Slice 63/155. Image size 240x240.
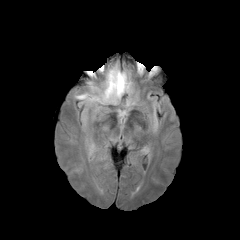
FLAIR MR.
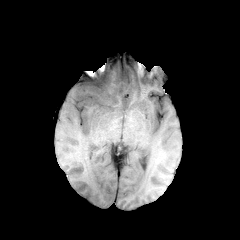
T1-weighted MR of the same slice.
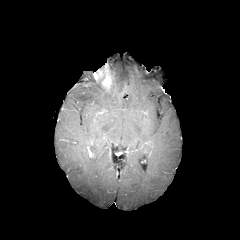
Same slice, post-contrast T1-weighted magnetic resonance.
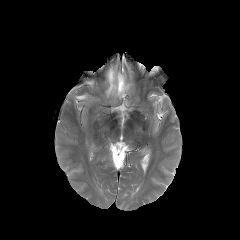
T2-weighted magnetic resonance.
{
  "enhancing_tumor": [
    "box=[94, 65, 112, 89]"
  ],
  "edema": [
    "box=[118, 98, 131, 119]",
    "box=[75, 61, 133, 109]"
  ]
}